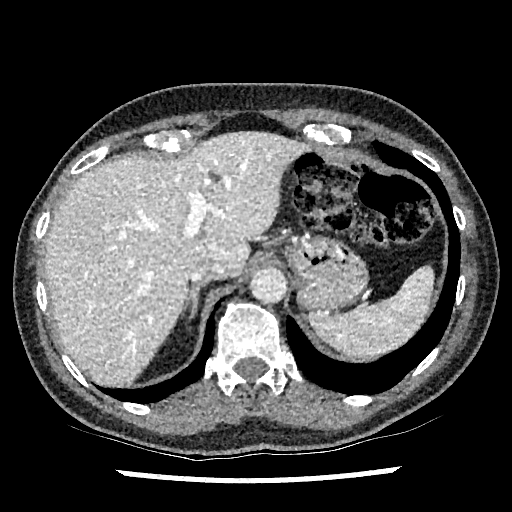
Image size 512x512, CT
Focal liver lesion at (207,171,221,181).
Liver at (45,132,309,385).